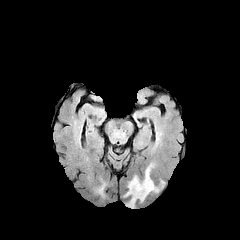
FLAIR MR image.
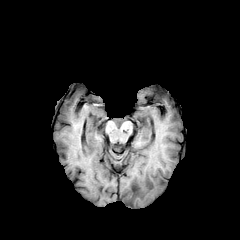
Same slice, T1-weighted magnetic resonance.
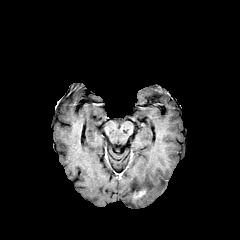
Post-contrast T1-weighted magnetic resonance.
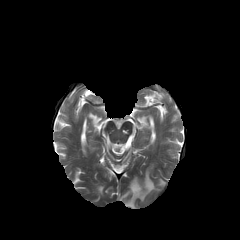
Same slice, T2-weighted MRI.
Brain
edema: 124,167,164,202; 126,199,135,208 | enhancing tumor: 132,190,145,200